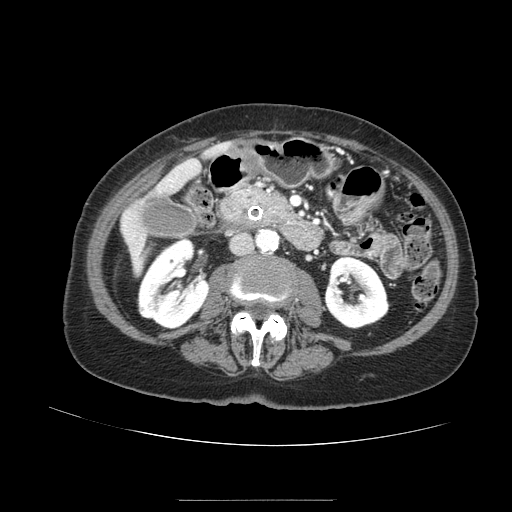

CT image

<segmentation>
  <pancreas>[x1=232, y1=189, x2=294, y2=217]</pancreas>
</segmentation>